Brain
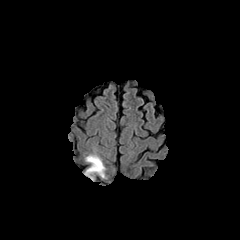
FLAIR MR image.
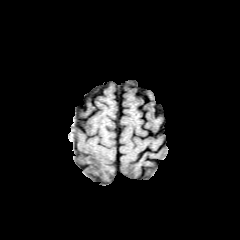
Same slice, T1-weighted MRI.
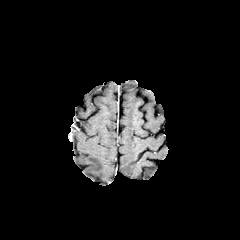
Post-contrast T1-weighted MR image.
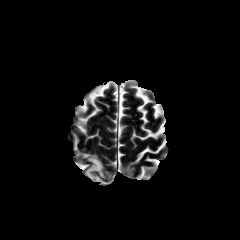
T2-weighted MRI.
Findings:
• edema: 83,152,107,180